Head
FLAIR MRI.
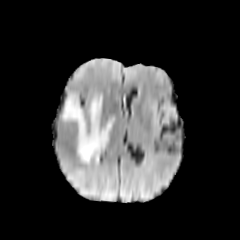
T1-weighted MRI.
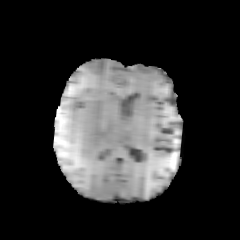
Post-contrast T1-weighted MR.
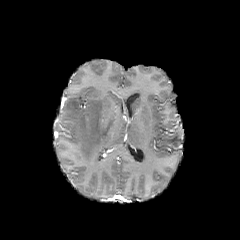
T2-weighted MR.
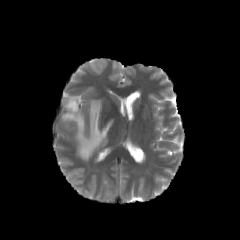
Annotated regions:
• edema: [63,95,113,164]